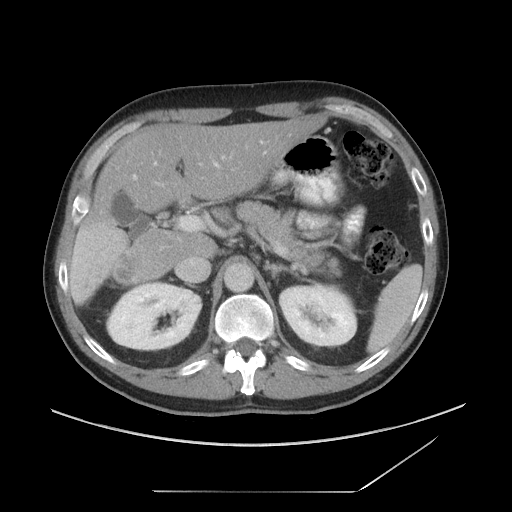

CT image
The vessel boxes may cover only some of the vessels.
The liver tumor is bounded by box=[113, 249, 144, 284].